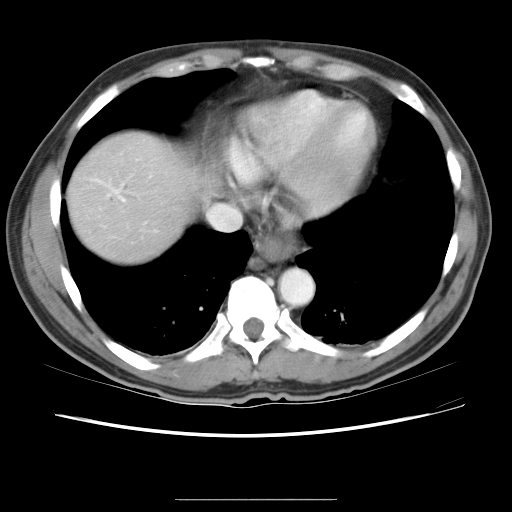

CT slice

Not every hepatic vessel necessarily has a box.
3 hepatic vessel regions appear at (149,173,151,177), (208,205,240,229), (88,174,132,200).